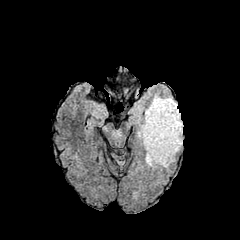
FLAIR MR image.
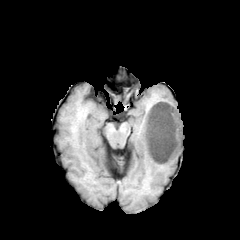
T1-weighted magnetic resonance.
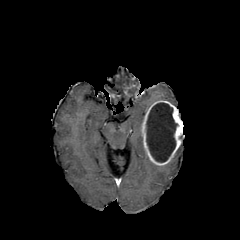
Same slice, post-contrast T1-weighted magnetic resonance.
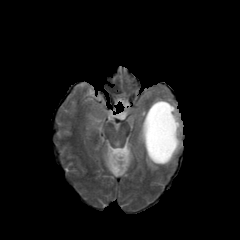
T2-weighted MR.
Image size 240x240.
Non-enhancing tumor core — bbox(147, 103, 176, 161).
Enhancing tumor — bbox(141, 100, 184, 165).
Edema — bbox(137, 120, 142, 146); bbox(144, 150, 159, 169); bbox(151, 94, 177, 107).